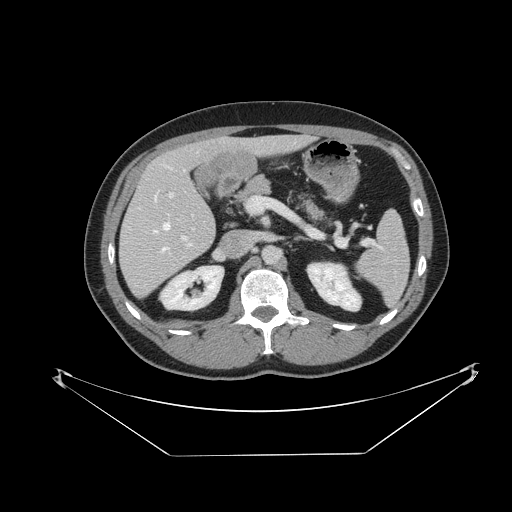

CT slice, Abdomen, 512x512
The spleen lies within region(357, 212, 409, 305).